CT scan slice

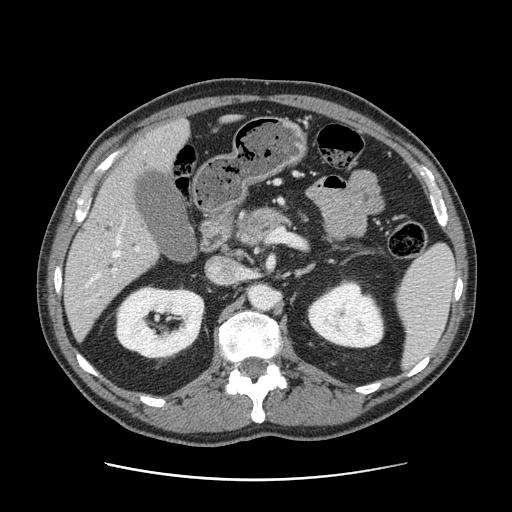
pancreatic_tumor:
  - {"x1": 237, "y1": 215, "x2": 265, "y2": 239}
pancreas:
  - {"x1": 240, "y1": 208, "x2": 290, "y2": 244}